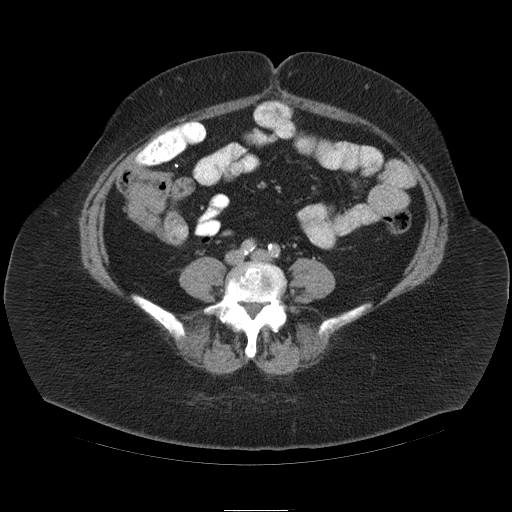

CT scan slice.

Findings:
- colon tumor: region(128, 171, 172, 212)